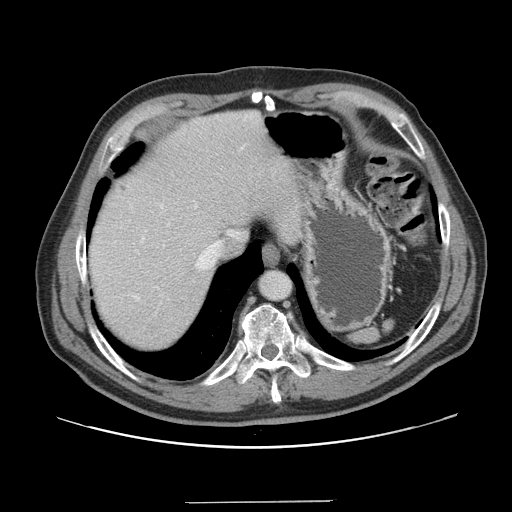
Image size 512x512. Abdomen. CT image.
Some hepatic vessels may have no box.
Segmented structures:
* hepatic vessel: x1=197, y1=242, x2=219, y2=268